Slice 99/134, CT, Liver 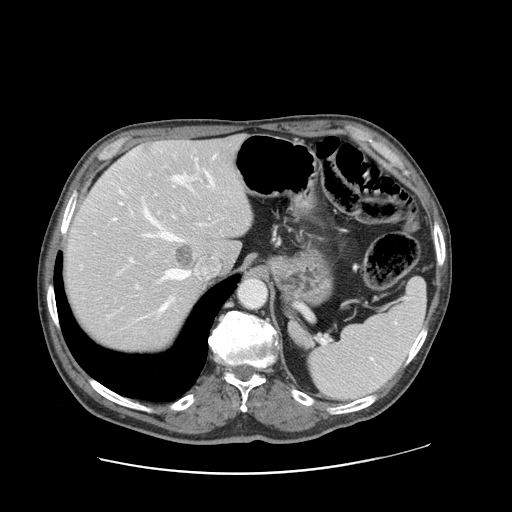 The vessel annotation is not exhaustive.
liver_tumor:
  - 175, 246, 193, 270
  - 143, 143, 150, 152
hepatic_vessel:
  - 173, 173, 185, 184
  - 136, 286, 138, 287
  - 130, 258, 132, 262
  - 186, 185, 190, 188
  - 205, 171, 213, 185
  - 113, 218, 116, 219
  - 159, 232, 177, 240
  - 120, 203, 122, 204
  - 145, 234, 153, 236
  - 213, 155, 215, 158
  - 196, 158, 196, 161
  - 159, 300, 169, 312
  - 163, 269, 189, 279
  - 143, 207, 159, 225